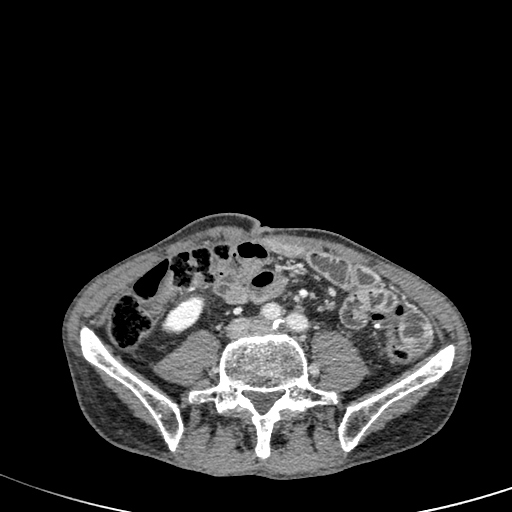 CT. Abdomen.
The kidney is bounded by <box>164,297,202,330</box>.